Brain | Slice index 113
FLAIR magnetic resonance.
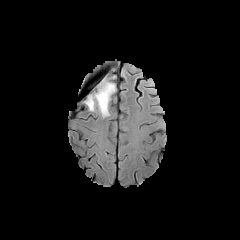
T1-weighted MRI.
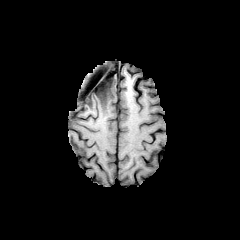
Post-contrast T1-weighted MRI.
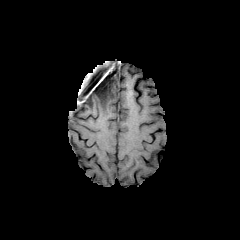
T2-weighted magnetic resonance.
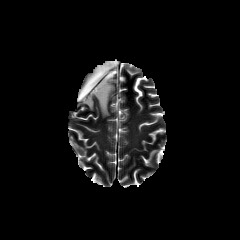
Non-enhancing tumor core: 98, 106, 108, 113; 82, 78, 111, 103.
Edema: 86, 78, 115, 117.